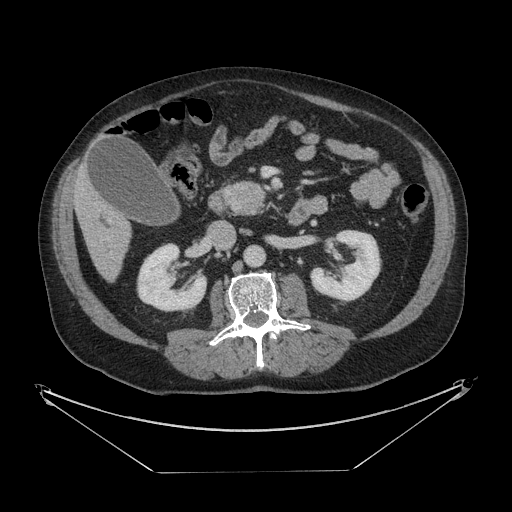
Computed tomography, 512x512 px
pancreas:
  - rect(235, 182, 262, 213)